CT scan slice; Abdomen
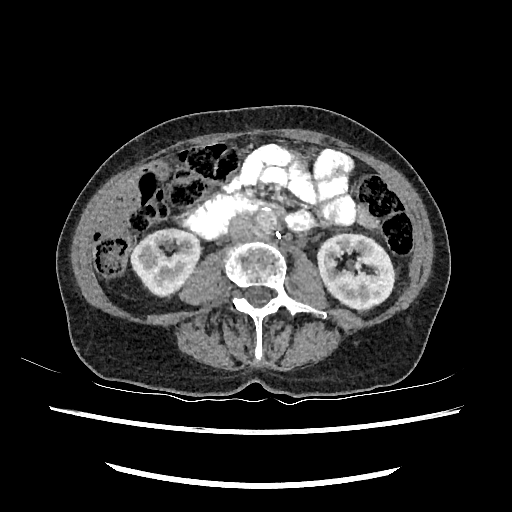

{
  "kidney": [
    "131, 228, 199, 294",
    "318, 232, 393, 308"
  ]
}